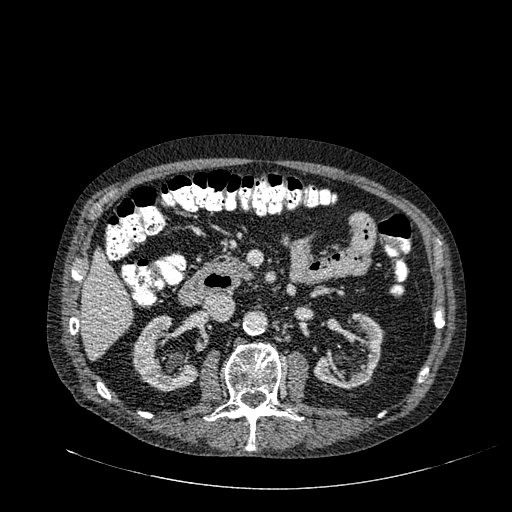
512x512 px. Liver. CT.

The liver appears at box(82, 249, 132, 360). 2 kidney regions are bounded by box(131, 315, 198, 391); box(314, 313, 383, 388).